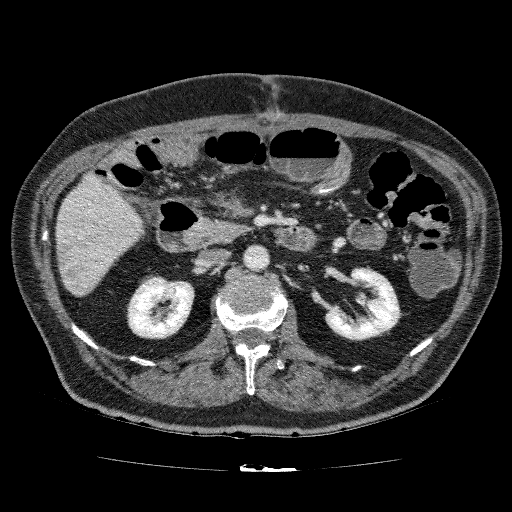

CT image. Image size 512x512.
Annotated regions:
- liver: x1=55 y1=176 x2=142 y2=296
- liver lesion: x1=57 y1=237 x2=91 y2=289
- kidney: x1=127 y1=277 x2=193 y2=338, x1=326 y1=268 x2=399 y2=339